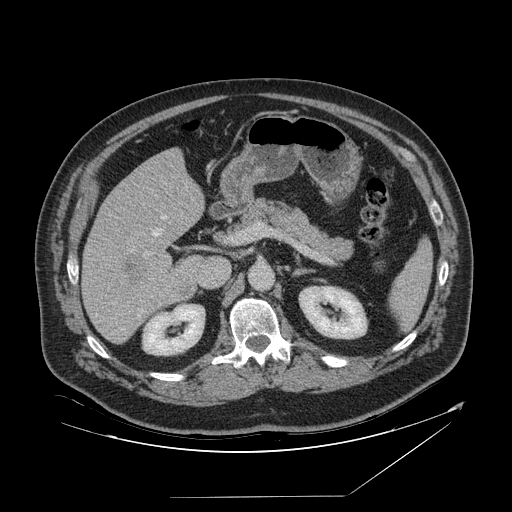 512x512 px, CT, Abdomen
Annotated regions:
* spleen: x1=389, y1=242, x2=431, y2=332